FLAIR magnetic resonance.
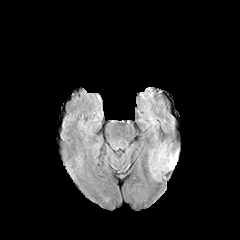
T1-weighted magnetic resonance.
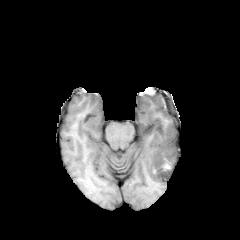
Post-contrast T1-weighted MRI.
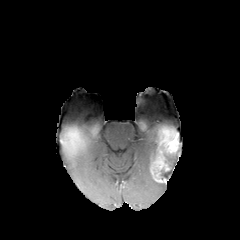
T2-weighted MRI.
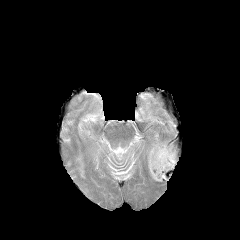
Head
non-enhancing_tumor_core:
  - (x1=151, y1=140, x2=182, y2=183)
edema:
  - (x1=148, y1=143, x2=159, y2=173)
enhancing_tumor:
  - (x1=168, y1=140, x2=178, y2=151)